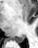
MR image. Medial temporal lobe. The posterior hippocampus lies within [13, 36, 24, 42].